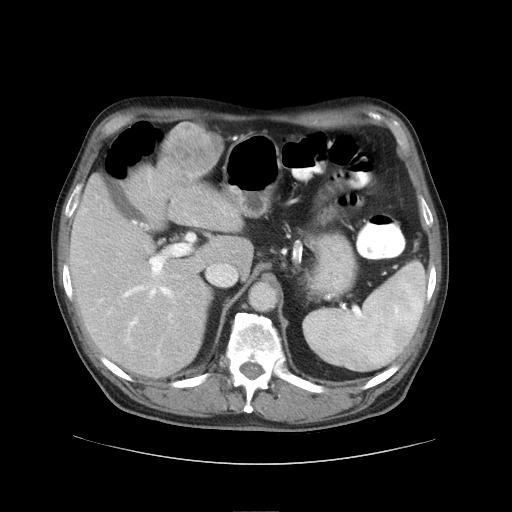

CT scan slice. Abdomen.

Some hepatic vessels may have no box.
7 hepatic vessel regions appear at box=[184, 212, 187, 215]; box=[150, 257, 156, 266]; box=[169, 313, 172, 321]; box=[124, 279, 155, 302]; box=[126, 313, 138, 341]; box=[161, 288, 171, 296]; box=[153, 269, 160, 274]. The liver tumor appears at box=[156, 123, 215, 188].